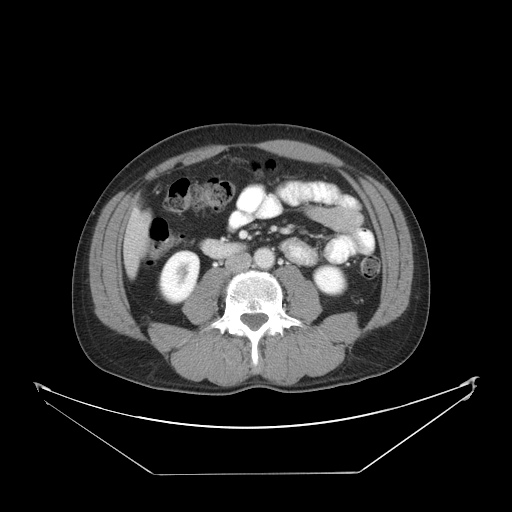 CT image
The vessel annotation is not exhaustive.
{
  "liver_tumor": [
    "(left=140, top=214, right=150, bottom=224)"
  ]
}